FLAIR magnetic resonance.
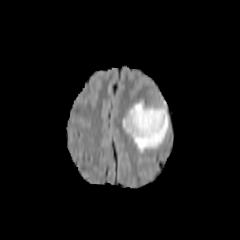
T1-weighted MR image.
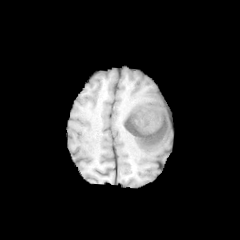
Post-contrast T1-weighted MR image.
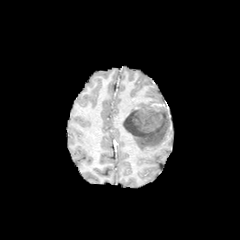
T2-weighted MR image.
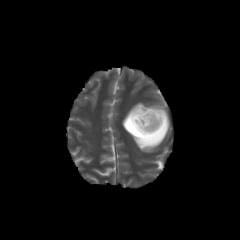
Non-enhancing tumor core — (left=124, top=105, right=164, bottom=137).
Edema — (left=122, top=100, right=171, bottom=152).